CT, Liver, Image width 434 mm
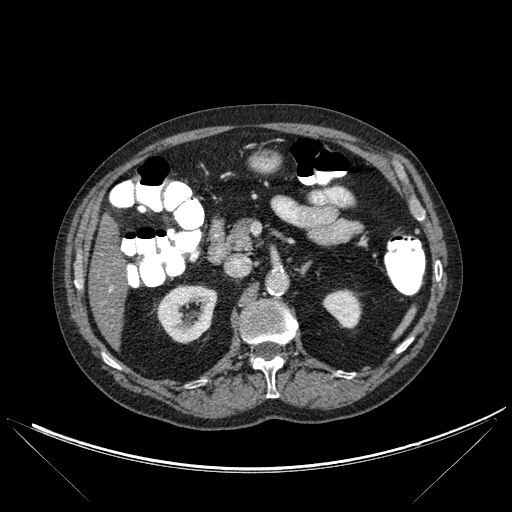

<segmentation>
  <liver>rect(89, 215, 129, 347)</liver>
  <bone>rect(336, 371, 354, 378); rect(240, 301, 297, 344); rect(187, 380, 205, 387); rect(396, 338, 412, 352); rect(251, 356, 283, 397); rect(102, 353, 120, 368); rect(435, 261, 441, 280)</bone>
  <kidney>rect(324, 290, 360, 327); rect(158, 286, 216, 342)</kidney>
</segmentation>